Image size 512x512. CT image. 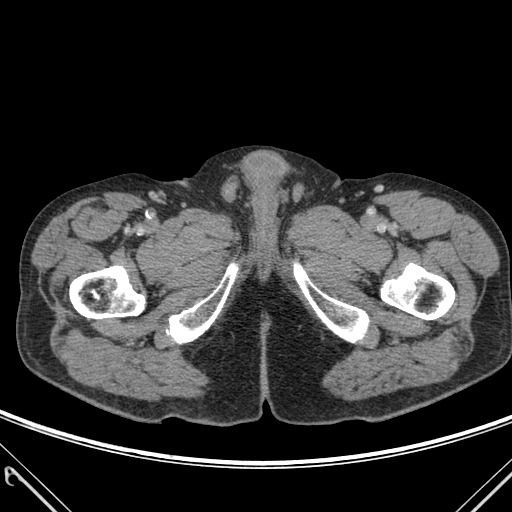

Bone = (x1=167, y1=263, x2=237, y2=343), (x1=70, y1=266, x2=144, y2=318), (x1=381, y1=263, x2=454, y2=319), (x1=294, y1=264, x2=368, y2=342).